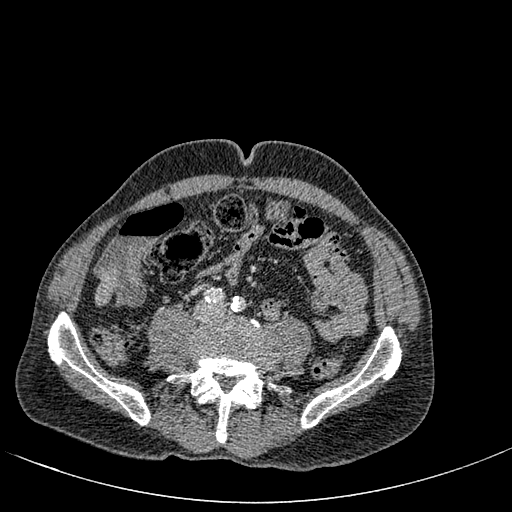

CT slice. Liver at 96 271 113 305.